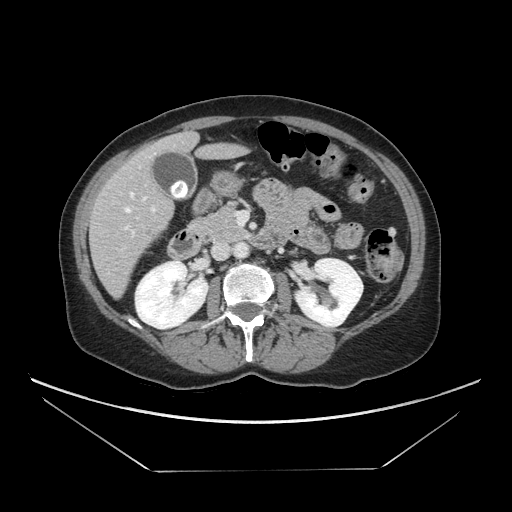

Computed tomography
Annotated regions:
• pancreas: left=191, top=204, right=246, bottom=243